Abdomen | 512x512 px | CT scan slice
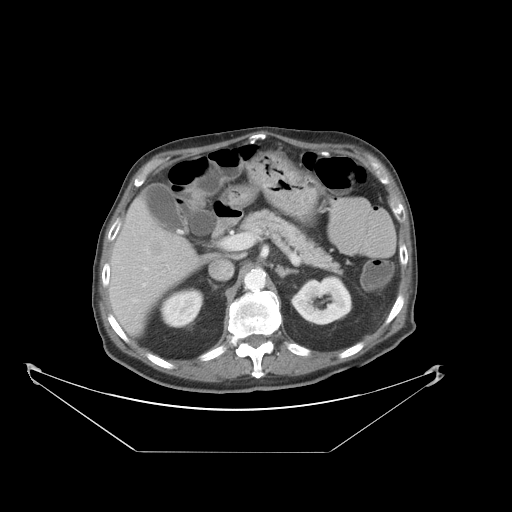 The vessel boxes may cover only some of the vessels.
4 hepatic vessel regions are bounded by <box>143,284,145,286</box>, <box>144,267,147,269</box>, <box>222,231,253,249</box>, <box>133,299,136,302</box>. The liver tumor appears at <box>150,241,164,257</box>.